Abdomen | CT image | 512x512 px

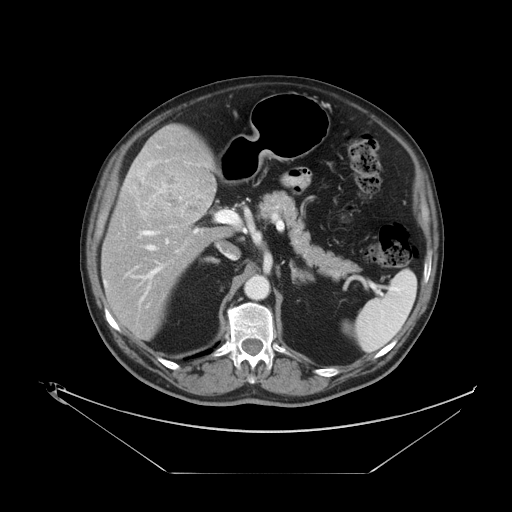
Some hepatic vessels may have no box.
Liver tumor at <box>144,161,214,213</box>.
Principal 15 of 17 hepatic vessel regions at <box>180,211,183,215</box>, <box>148,161,155,166</box>, <box>131,168,145,183</box>, <box>146,245,156,250</box>, <box>157,146,159,147</box>, <box>152,195,155,198</box>, <box>144,202,149,206</box>, <box>217,211,237,222</box>, <box>168,207,169,210</box>, <box>131,263,163,306</box>, <box>141,211,145,214</box>, <box>166,240,168,243</box>, <box>133,188,137,192</box>, <box>176,250,178,252</box>, <box>139,230,159,237</box>.